FLAIR MRI.
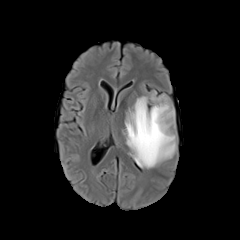
T1-weighted MR image.
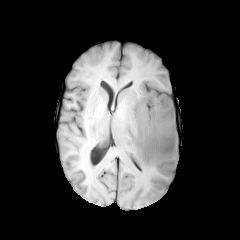
Post-contrast T1-weighted magnetic resonance.
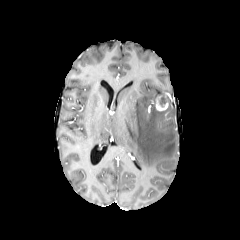
T2-weighted MR.
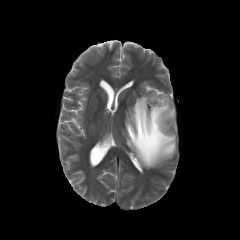
Image size 240x240. Brain.
<segmentation>
  <enhancing_tumor>box=[156, 101, 168, 110]</enhancing_tumor>
  <edema>box=[121, 89, 178, 169]</edema>
  <non-enhancing_tumor_core>box=[154, 93, 171, 112]</non-enhancing_tumor_core>
</segmentation>